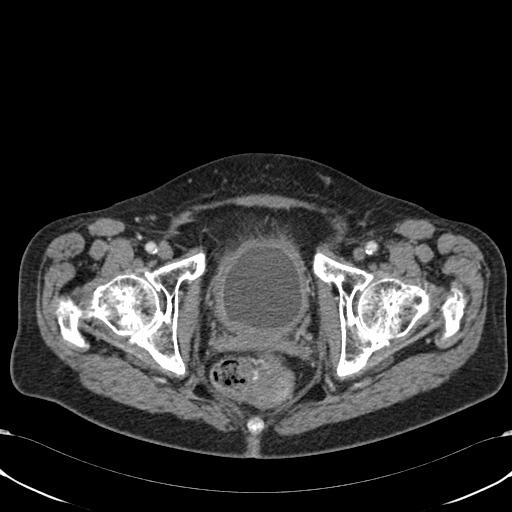
CT scan slice

Annotated regions:
• urinary bladder: 224, 248, 301, 330